Image width 240 mm; Brain
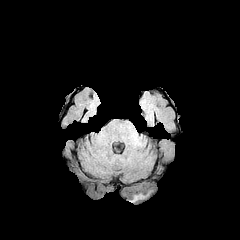
FLAIR magnetic resonance.
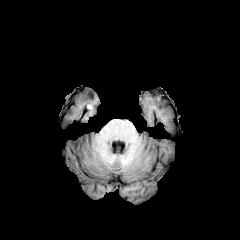
T1-weighted MRI.
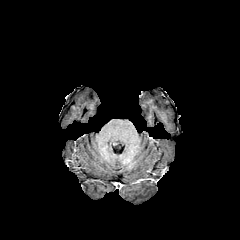
Same slice, post-contrast T1-weighted magnetic resonance.
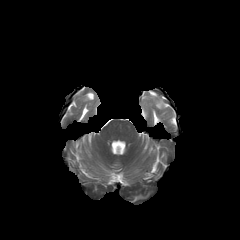
T2-weighted magnetic resonance of the same slice.
{
  "edema": [
    "region(132, 191, 152, 202)"
  ]
}